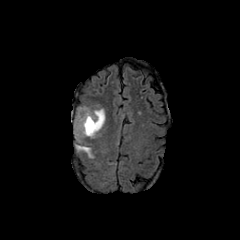
FLAIR MRI.
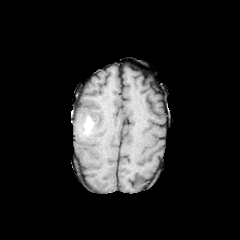
T1-weighted MR of the same slice.
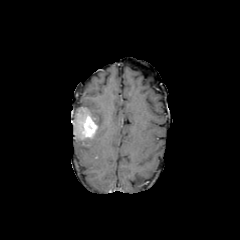
Post-contrast T1-weighted MR.
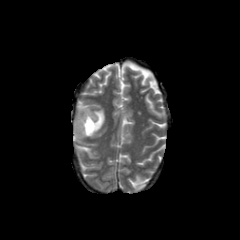
T2-weighted MR image.
Edema at x1=75, y1=145, x2=94, y2=158; x1=84, y1=106, x2=105, y2=138.
Enhancing tumor at x1=73, y1=107, x2=98, y2=139.